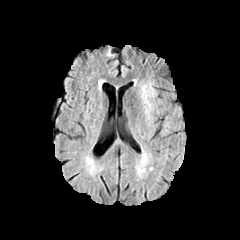
FLAIR MRI.
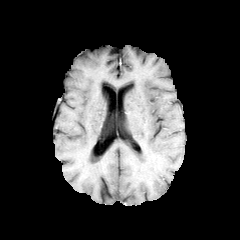
T1-weighted magnetic resonance of the same slice.
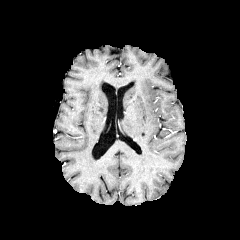
Post-contrast T1-weighted MR image of the same slice.
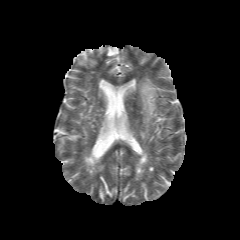
T2-weighted MR of the same slice.
Image size 240x240
{
  "edema": [
    "<box>141,81,156,123</box>"
  ]
}